FLAIR MRI.
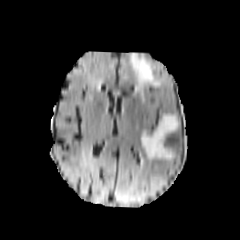
T1-weighted MRI.
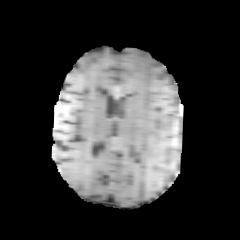
Post-contrast T1-weighted MR.
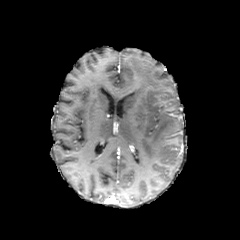
T2-weighted MR.
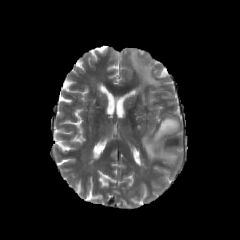
Brain
<segmentation>
  <edema>129,51,162,100; 141,115,182,161</edema>
</segmentation>